512x512 | Abdomen | CT slice 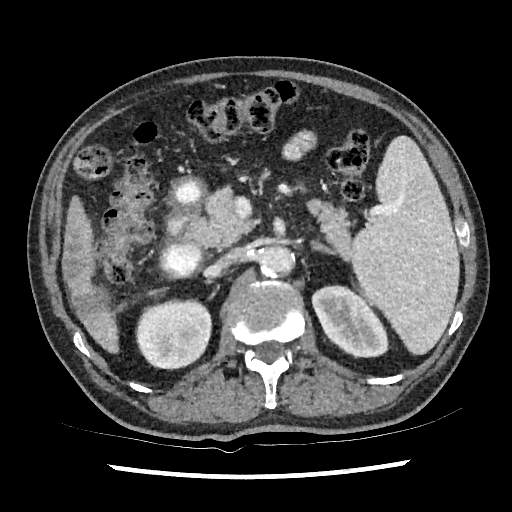

Kidney — <box>137,301,210,368</box>, <box>312,286,387,356</box>.
Liver — <box>65,199,94,264</box>, <box>83,308,117,350</box>, <box>70,266,107,303</box>.
Focal liver lesion — <box>63,225,93,285</box>, <box>73,290,108,330</box>.